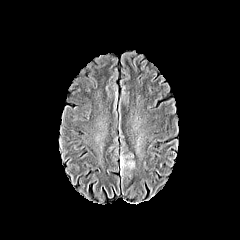
FLAIR MR.
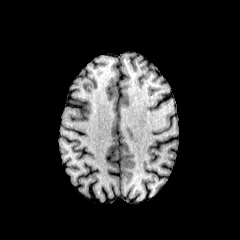
T1-weighted MR.
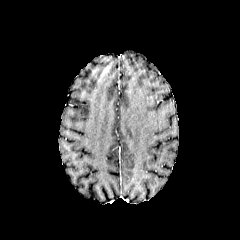
Post-contrast T1-weighted MR of the same slice.
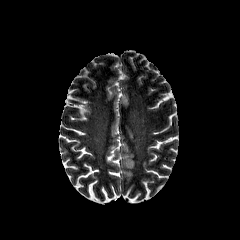
T2-weighted magnetic resonance.
Edema = [125,160,134,169].